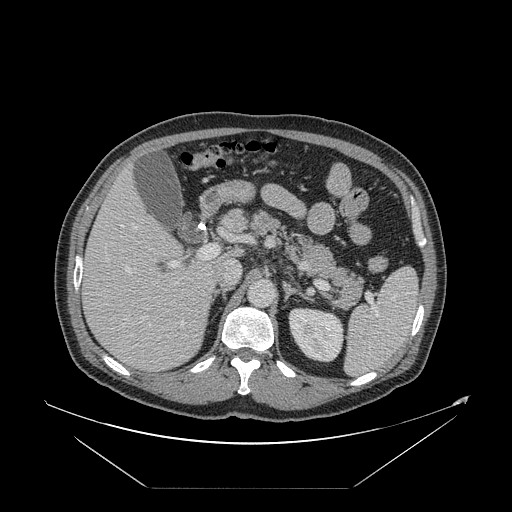

Computed tomography

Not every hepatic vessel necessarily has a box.
Hepatic vessel: bounding box (x1=168, y1=261, x2=178, y2=267), (x1=140, y1=317, x2=143, y2=318), (x1=225, y1=260, x2=239, y2=283), (x1=125, y1=267, x2=130, y2=273), (x1=133, y1=226, x2=135, y2=228), (x1=199, y1=244, x2=218, y2=259), (x1=210, y1=287, x2=211, y2=290), (x1=203, y1=293, x2=207, y2=296).